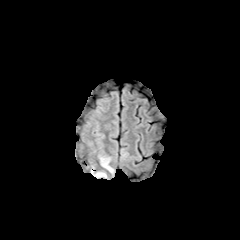
FLAIR magnetic resonance.
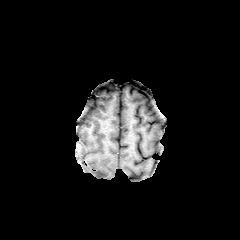
T1-weighted MRI.
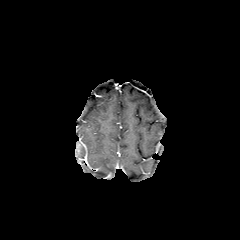
Post-contrast T1-weighted MRI.
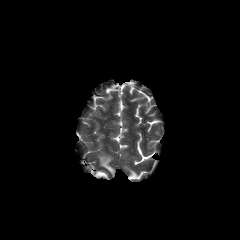
T2-weighted MR image.
Head
edema: (x1=91, y1=155, x2=113, y2=178)